CT slice; Slice 136/547; 512x512 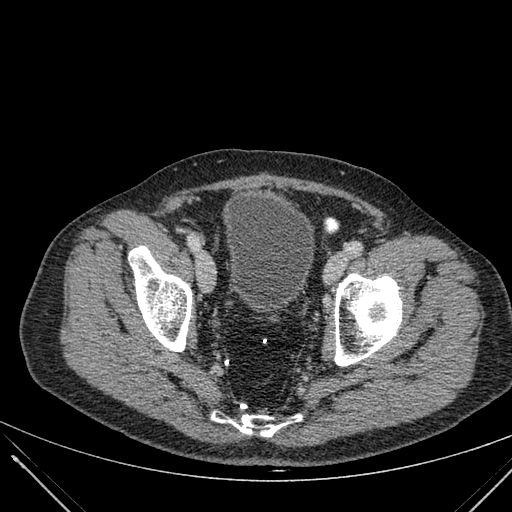
The urinary bladder is at 226, 196, 314, 308.